Slice 62 of 155, Field of view 240x240 mm, 240x240 px
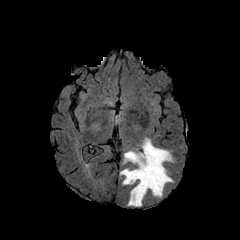
FLAIR magnetic resonance.
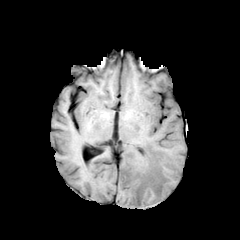
T1-weighted MRI.
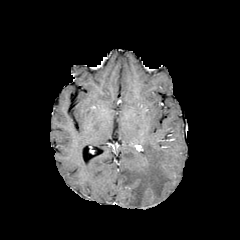
Post-contrast T1-weighted MRI.
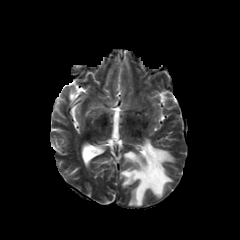
T2-weighted magnetic resonance.
The edema is located at bbox(119, 138, 174, 206).